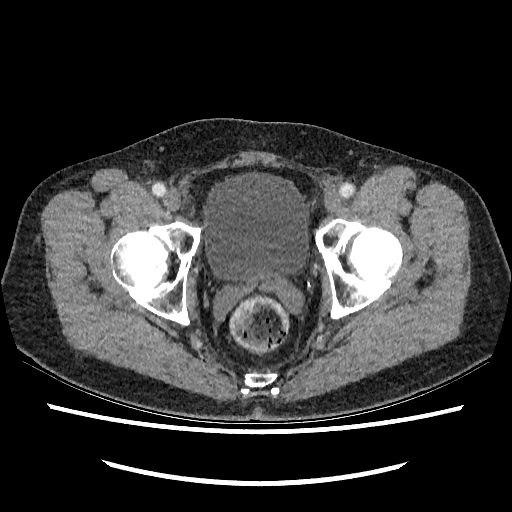
CT scan slice
The urinary bladder is at l=200, t=171, r=310, b=280.